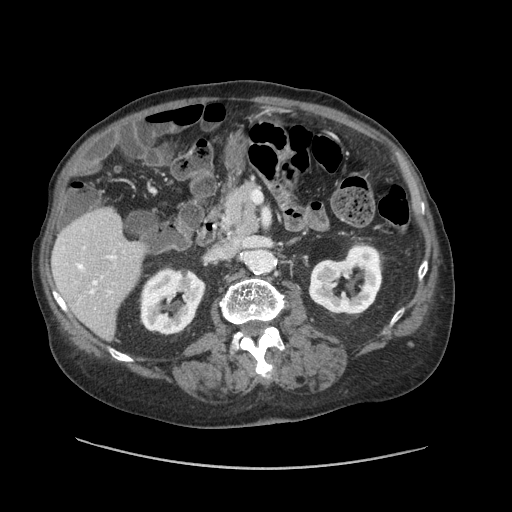
CT scan slice; Abdomen
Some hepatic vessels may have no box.
Findings:
- hepatic vessel: [243,238,250,246]